Brain. Slice 62/155.
FLAIR MR image.
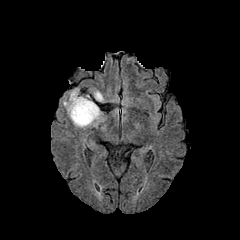
T1-weighted MRI.
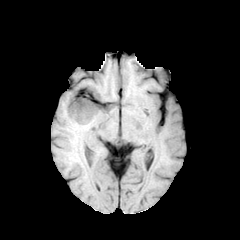
Post-contrast T1-weighted MR.
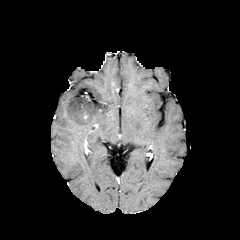
T2-weighted MRI.
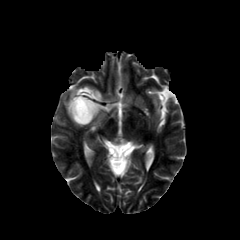
<segmentation>
  <edema>left=93, top=89, right=103, bottom=101; left=63, top=89, right=101, bottom=126</edema>
</segmentation>